CT scan slice. Field of view 500 mm wide, 2.50 mm slice spacing.
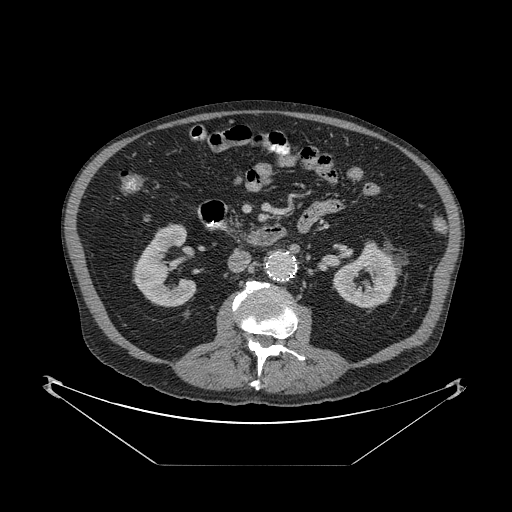 Annotated regions:
• pancreas: x1=226, y1=214, x2=245, y2=234